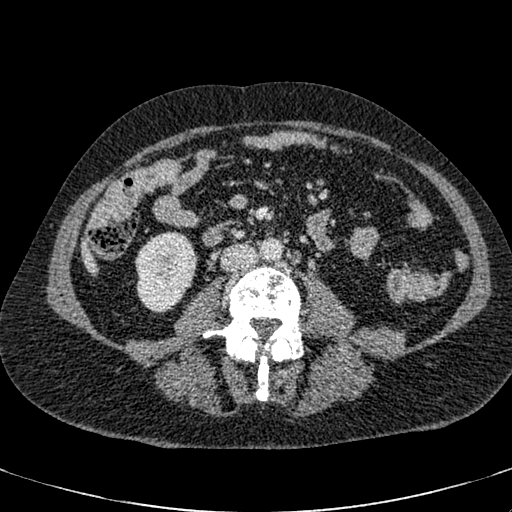

512x512. CT image. The kidney is located at (left=136, top=232, right=196, bottom=311). The liver is located at (left=79, top=240, right=98, bottom=273).